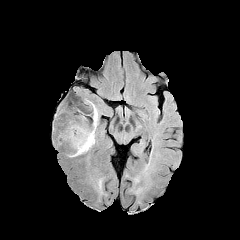
FLAIR MRI.
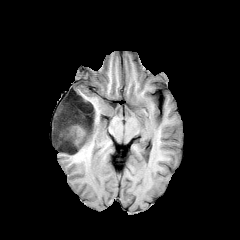
T1-weighted magnetic resonance of the same slice.
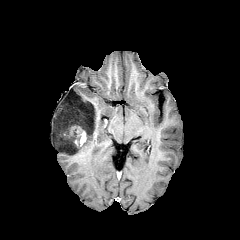
Same slice, post-contrast T1-weighted MR image.
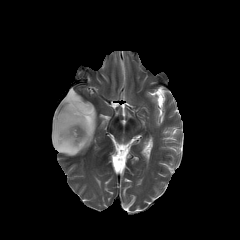
T2-weighted magnetic resonance of the same slice.
Head
2 edema regions are located at 67, 133, 95, 156; 94, 108, 99, 134. The enhancing tumor lies within 74, 130, 86, 146. The non-enhancing tumor core is bounded by 53, 99, 94, 154.